512x512; Field of view 460x460 mm; Slice 45/113; CT image
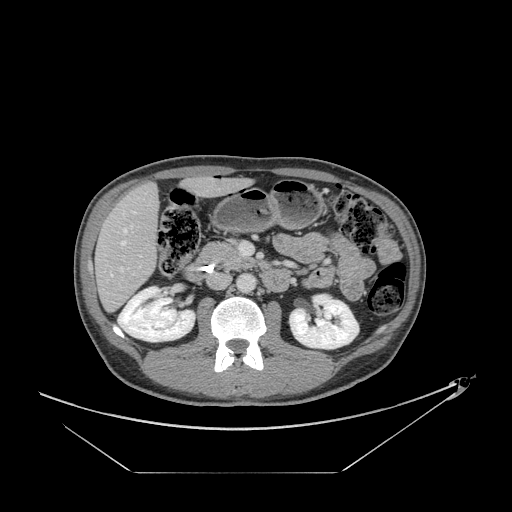

Findings:
* pancreas: (198, 241, 239, 265)